FLAIR MR image.
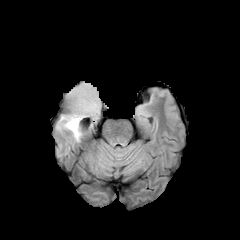
T1-weighted magnetic resonance.
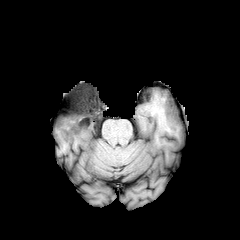
Post-contrast T1-weighted MR.
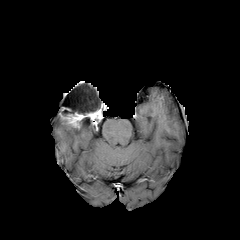
T2-weighted MR.
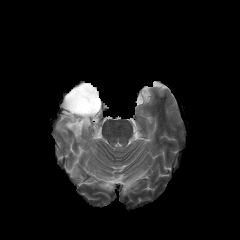
240x240 px. Head.
Enhancing tumor at 61, 104, 101, 127.
Edema at 57, 120, 82, 141.
Non-enhancing tumor core at 61, 83, 101, 115.